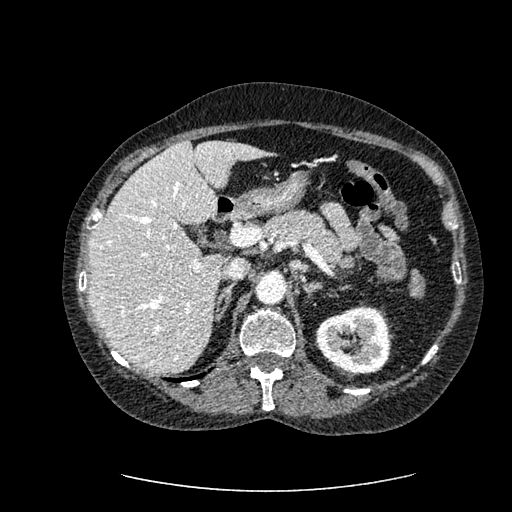
Abdomen; Computed tomography

The kidney appears at x1=317, y1=307, x2=389, y2=372. The liver is at x1=89, y1=140, x2=274, y2=373.